Abdomen | 512x512 px | CT image

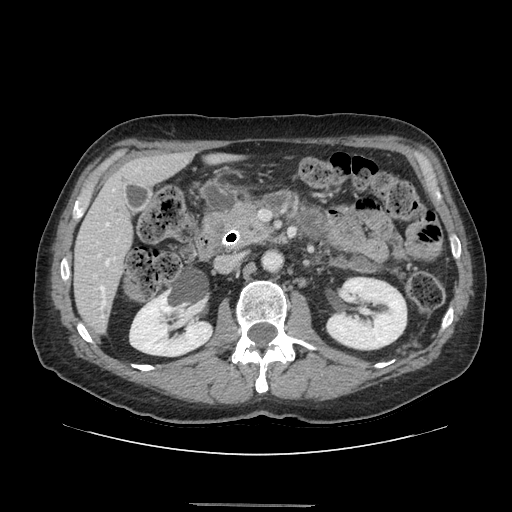
pancreas:
  - {"x1": 207, "y1": 201, "x2": 267, "y2": 247}
pancreatic_tumor:
  - {"x1": 214, "y1": 223, "x2": 225, "y2": 233}